Computed tomography. Abdomen. Image width 335 mm. 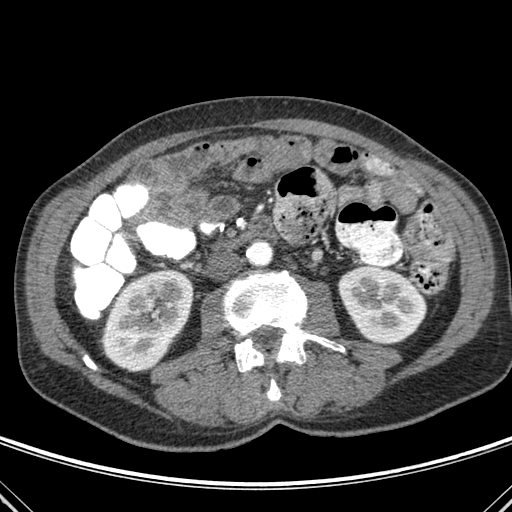

<segmentation>
  <kidney>103,274,192,370; 339,267,425,342</kidney>
  <bone>267,377,280,401; 236,218,243,225; 83,355,96,369; 223,271,344,371</bone>
</segmentation>